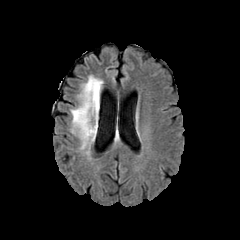
FLAIR MRI.
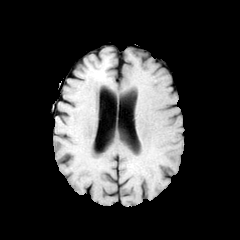
T1-weighted MR image.
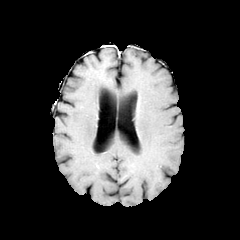
Post-contrast T1-weighted MRI of the same slice.
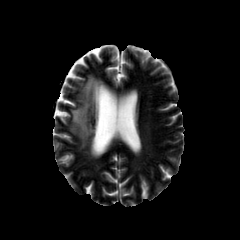
Same slice, T2-weighted MRI.
240x240
Edema: 70:75:103:157.